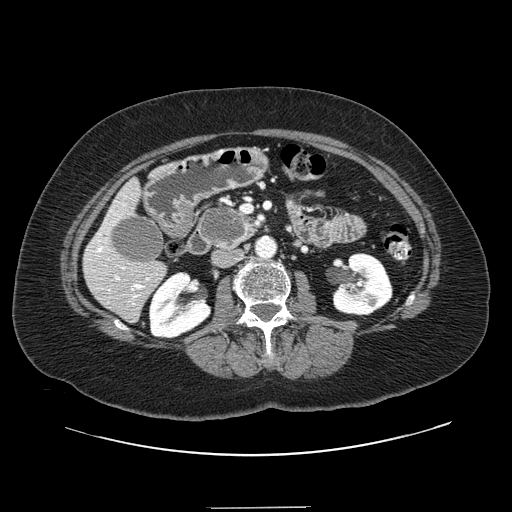
CT image

pancreas: [x1=198, y1=205, x2=255, y2=250] | pancreatic tumor: [x1=201, y1=207, x2=245, y2=244]